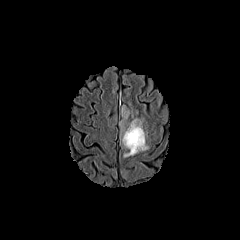
FLAIR magnetic resonance.
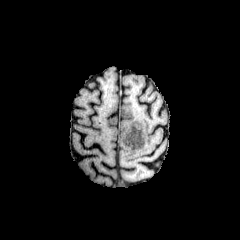
Same slice, T1-weighted MR.
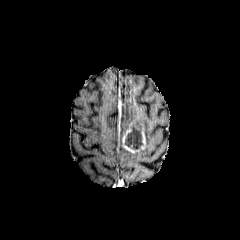
Post-contrast T1-weighted MR image of the same slice.
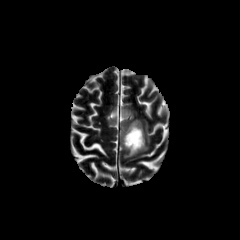
T2-weighted MRI.
Head.
{
  "enhancing_tumor": [
    "x1=122, y1=129, x2=140, y2=153",
    "x1=141, y1=127, x2=146, y2=149"
  ],
  "non-enhancing_tumor_core": [
    "x1=125, y1=120, x2=143, y2=150"
  ],
  "edema": [
    "x1=121, y1=104, x2=129, y2=117"
  ]
}